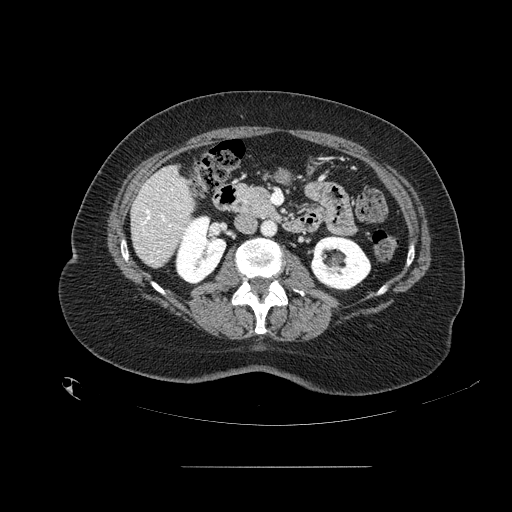

Abdomen; Computed tomography
The pancreas is located at x1=234 y1=182 x2=274 y2=219.